Image size 240x240
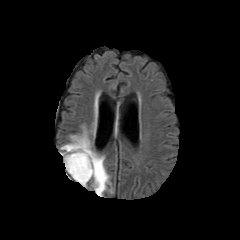
FLAIR MRI.
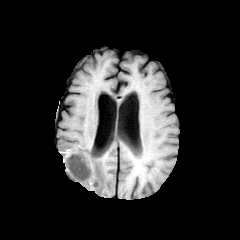
T1-weighted MRI.
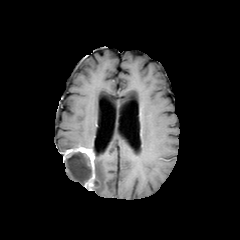
Same slice, post-contrast T1-weighted MR.
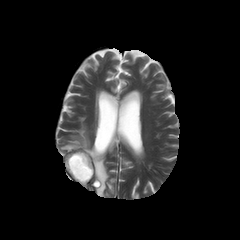
Same slice, T2-weighted magnetic resonance.
3 edema regions appear at (60,130,91,155), (90,153,112,195), (64,160,77,180). The enhancing tumor is located at (63,147,95,177). The non-enhancing tumor core is at (65,151,91,185).